Slice index 501; 512x512 px; Field of view 367 mm wide, 0.70 mm slice spacing; CT image; Abdomen
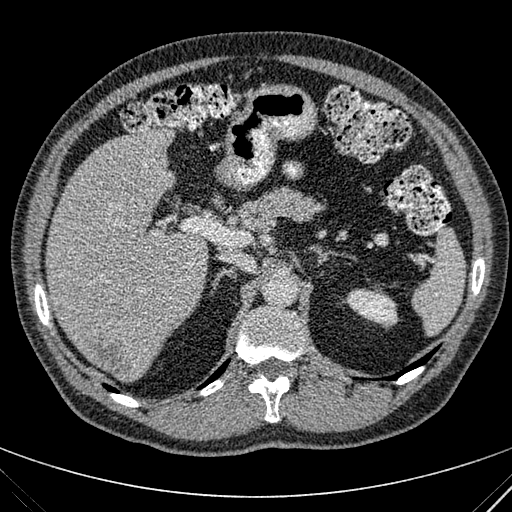 hepatic lesion: region(84, 333, 130, 373) | liver: region(46, 126, 205, 380) | kidney: region(347, 289, 397, 325)